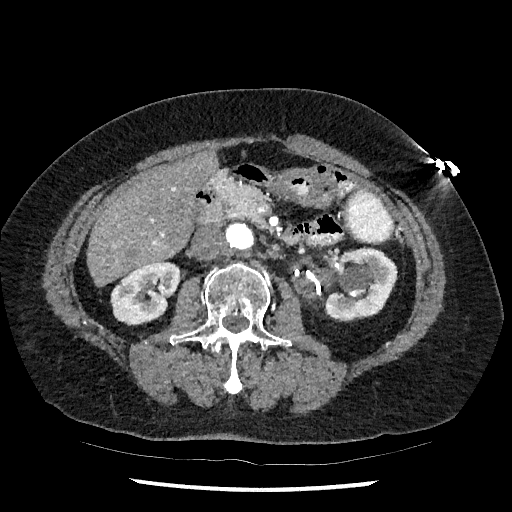 CT slice
• kidney: 111 262 179 324, 326 248 396 320
• liver: 87 151 218 287